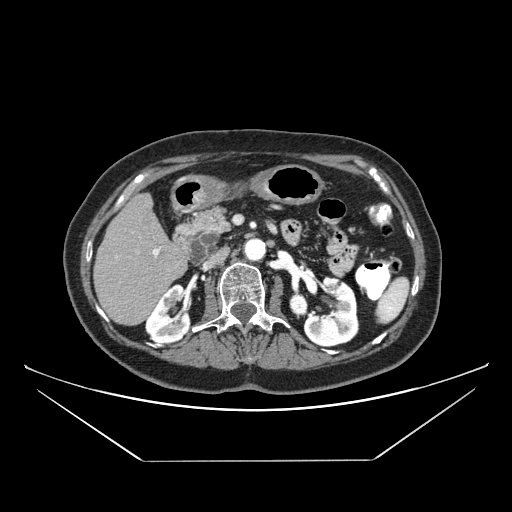
Computed tomography; Abdomen
• pancreatic tumor: (189, 230, 217, 264)
• pancreas: (175, 207, 233, 266)